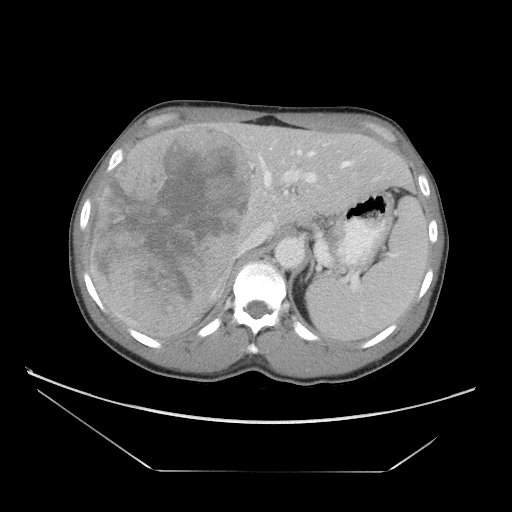

CT image, 512x512 px, Abdomen
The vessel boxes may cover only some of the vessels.
The liver tumor is at (89,123,263,336). 6 hepatic vessel regions appear at (342,161,350,166), (307,151,314,156), (236,250,246,256), (297,150,301,154), (265,172,269,184), (306,175,316,182).